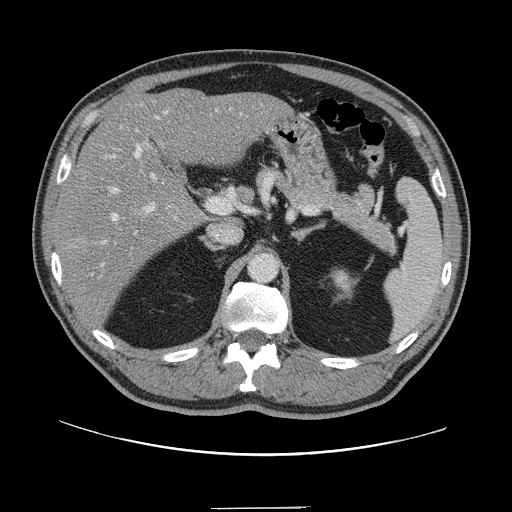
512x512 px. Abdomen. CT.
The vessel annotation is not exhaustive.
Liver tumor — (x1=70, y1=238, x2=90, y2=255).
Hepatic vessel — (x1=156, y1=117, x2=158, y2=118), (x1=110, y1=155, x2=115, y2=157), (x1=103, y1=242, x2=106, y2=243), (x1=135, y1=146, x2=140, y2=157), (x1=175, y1=218, x2=176, y2=219), (x1=146, y1=203, x2=155, y2=211), (x1=112, y1=214, x2=117, y2=220), (x1=152, y1=174, x2=155, y2=179), (x1=165, y1=111, x2=167, y2=114), (x1=112, y1=188, x2=118, y2=192), (x1=102, y1=264, x2=104, y2=266).